FLAIR MRI.
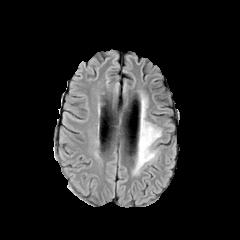
T1-weighted magnetic resonance.
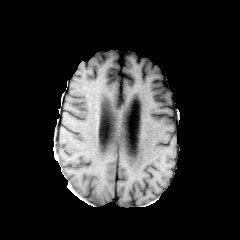
Post-contrast T1-weighted MR.
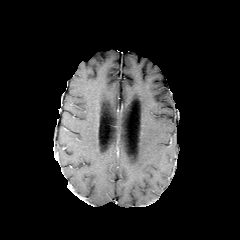
T2-weighted MR image.
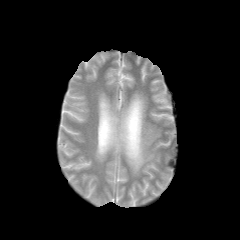
Head, 240x240
Edema — (134,97,161,174).